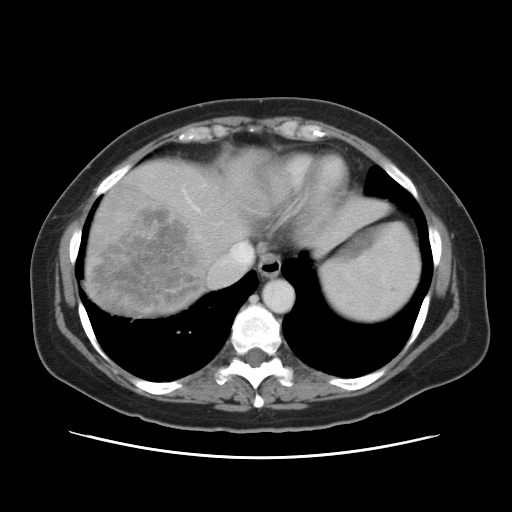 512x512 px, Abdomen, CT image
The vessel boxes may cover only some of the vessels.
3 hepatic vessel regions appear at [x1=191, y1=204, x2=199, y2=211], [x1=204, y1=237, x2=252, y2=286], [x1=197, y1=236, x2=206, y2=240]. The liver tumor is at [x1=89, y1=182, x2=202, y2=314].